CT; Slice index 82; 512x512 px 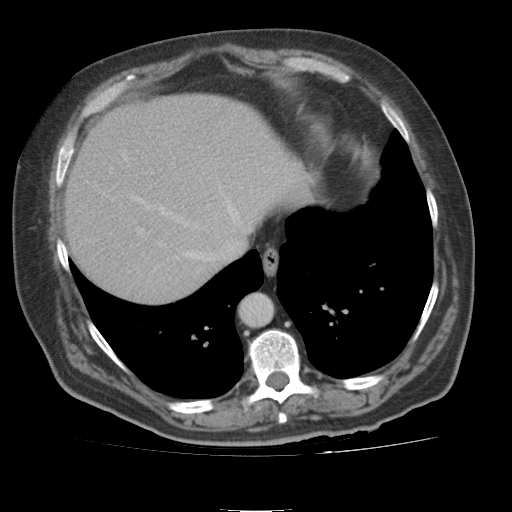 • liver: {"x1": 223, "y1": 251, "x2": 231, "y2": 261}, {"x1": 67, "y1": 96, "x2": 308, "y2": 304}